240x240 px; Slice index 114
FLAIR MRI.
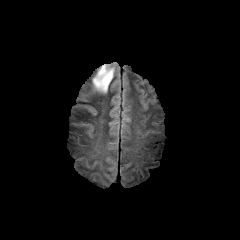
T1-weighted MR image.
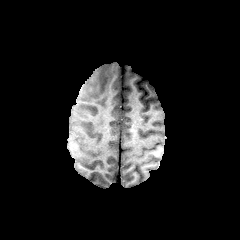
Post-contrast T1-weighted MR image.
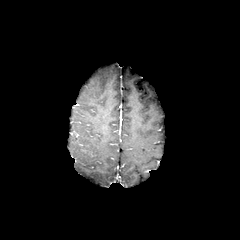
T2-weighted MR image.
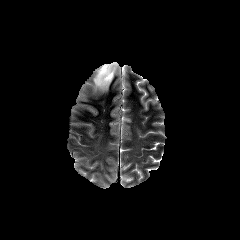
Edema: bounding box left=93, top=64, right=114, bottom=91.